240x240 px, Slice index 127
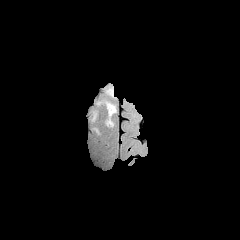
FLAIR MRI.
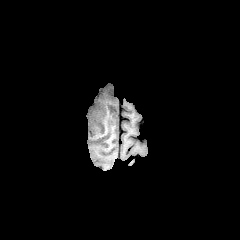
T1-weighted MR of the same slice.
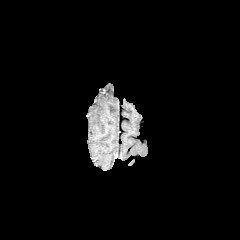
Post-contrast T1-weighted MR image.
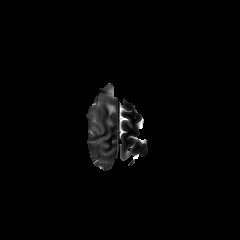
T2-weighted MR image.
edema:
  - 106,114,113,126
  - 108,104,116,117
  - 105,86,113,101